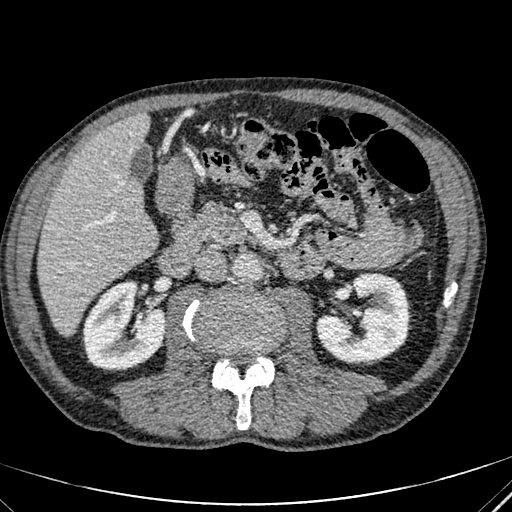 CT image

Liver = <box>38,113,156,336</box>.
Kidney = <box>84,283,164,368</box>, <box>318,274,407,360</box>.